MRI slice | Medial temporal lobe | Slice index 24

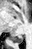 - posterior hippocampus: l=9, t=35, r=23, b=43